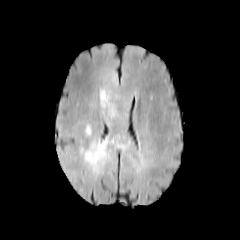
FLAIR MR image.
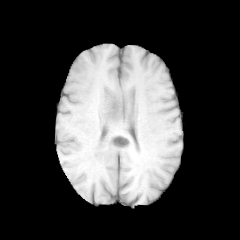
T1-weighted MRI.
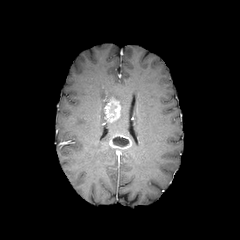
Post-contrast T1-weighted MR image.
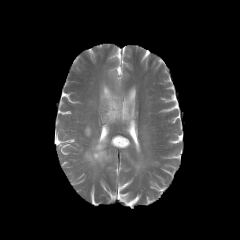
T2-weighted MRI.
Head; 240x240 px
Findings:
• edema: 99,90,111,123; 110,96,124,124; 85,124,91,134; 82,137,110,169
• enhancing tumor: 109,134,132,149; 103,97,121,122
• non-enhancing tumor core: 113,137,129,146